FLAIR magnetic resonance.
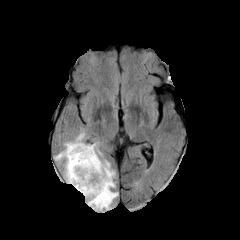
T1-weighted MR.
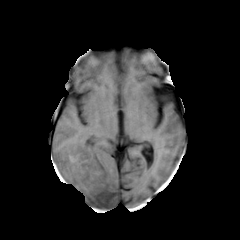
Post-contrast T1-weighted magnetic resonance.
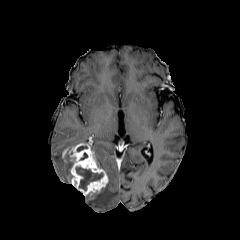
T2-weighted MRI.
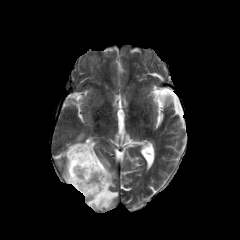
Edema at x1=85 y1=138 x2=117 y2=210, x1=54 y1=131 x2=88 y2=181.
Non-enhancing tumor core at x1=76 y1=167 x2=102 y2=189.
Enhancing tumor at x1=62 y1=137 x2=108 y2=198.